Field of view 240 mm wide, 1.00 mm slice spacing
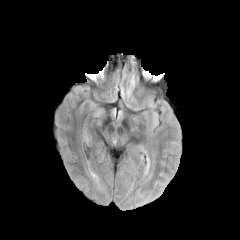
FLAIR MRI.
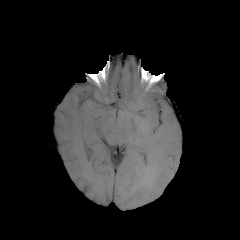
T1-weighted MRI.
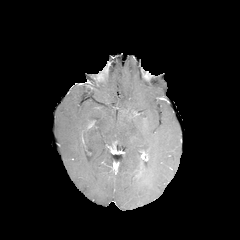
Post-contrast T1-weighted MR image.
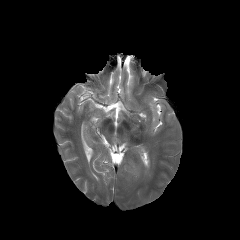
T2-weighted MR.
Findings:
• enhancing tumor: box=[136, 163, 143, 177]